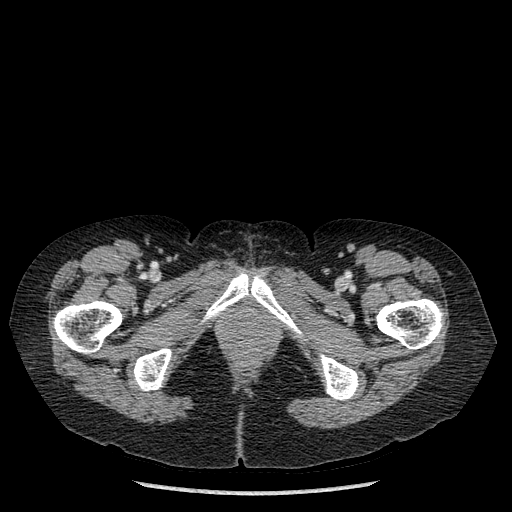

CT slice
Segmented structures:
- bone: 133 348 171 391, 376 299 443 349, 319 354 358 400, 200 270 306 340, 53 300 122 353